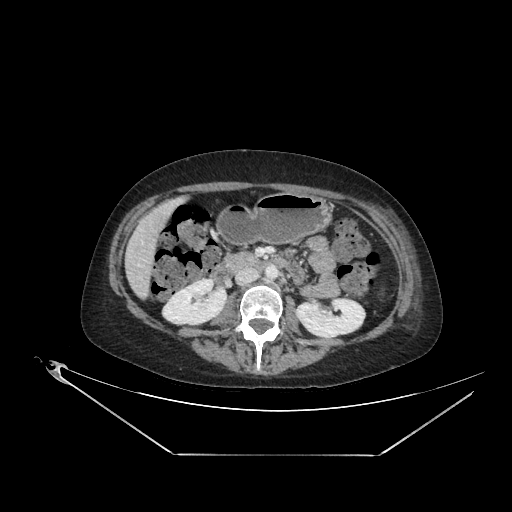
Abdomen; Computed tomography
Liver = (120,196,187,302).
Kidney = (296,299,364,337), (163,279,226,324).